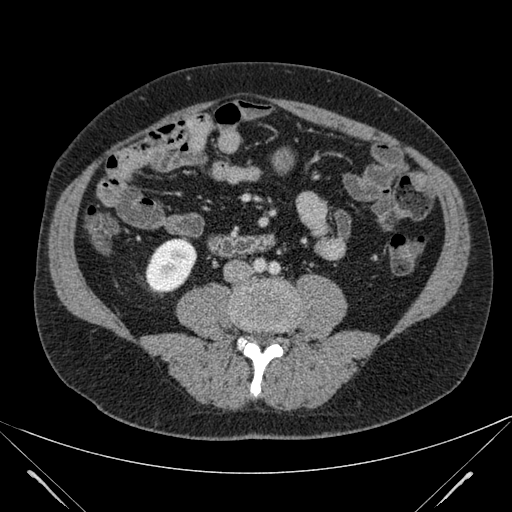

CT slice.
• kidney: [147,239,195,291]